Image size 512x512; Image width 405 mm; CT scan slice; Slice 31/97

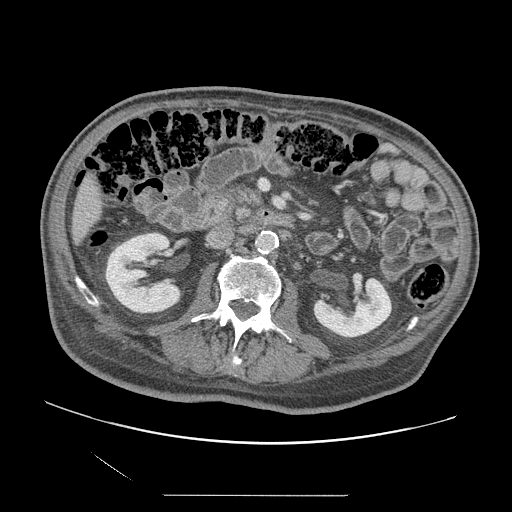

• pancreas: (226,183,265,209)